Abdomen | 512x512 px | CT image
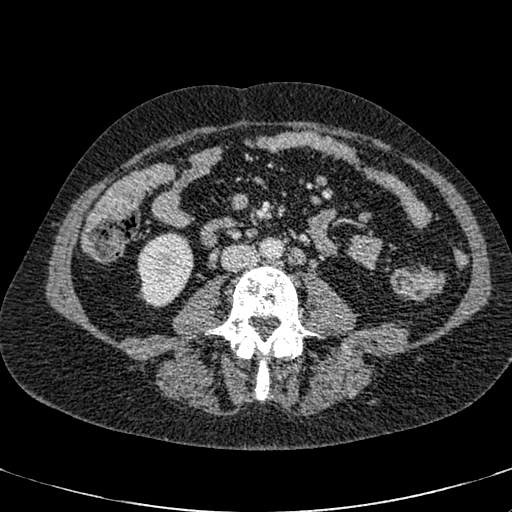
kidney:
  - <box>138,234,192,305</box>